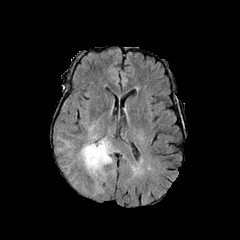
FLAIR MR.
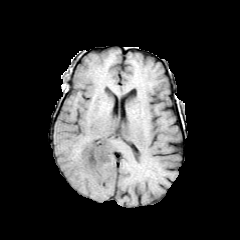
Same slice, T1-weighted MR.
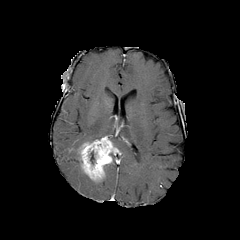
Same slice, post-contrast T1-weighted MR.
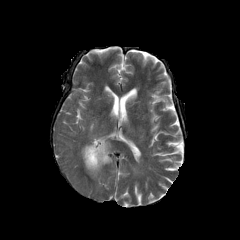
T2-weighted MR image.
Image size 240x240
edema:
  - 92, 169, 116, 196
  - 103, 156, 116, 169
  - 70, 150, 80, 167
  - 82, 119, 102, 142
enhancing_tumor:
  - 79, 137, 115, 182